FLAIR MR.
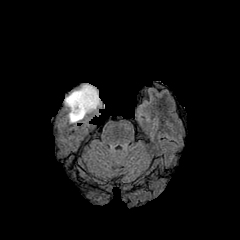
T1-weighted magnetic resonance.
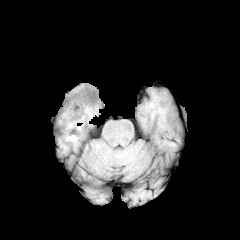
Post-contrast T1-weighted MRI.
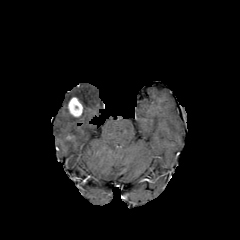
T2-weighted MR image.
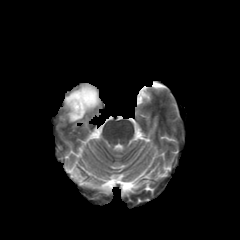
The enhancing tumor is at <bbox>68, 97, 82, 118</bbox>. The edema is at <bbox>65, 84, 101, 123</bbox>.